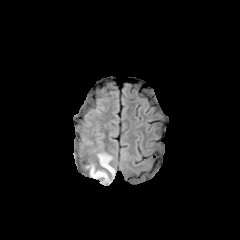
FLAIR magnetic resonance.
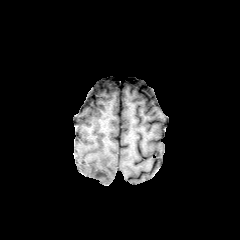
T1-weighted MR.
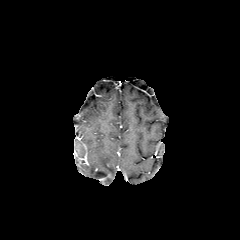
Post-contrast T1-weighted MR of the same slice.
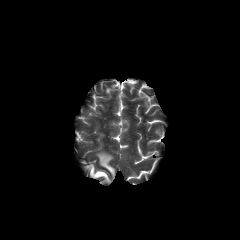
T2-weighted MR image of the same slice.
240x240 px | Brain
Edema — 84,152,114,183.